Slice 549 of 671; CT scan slice 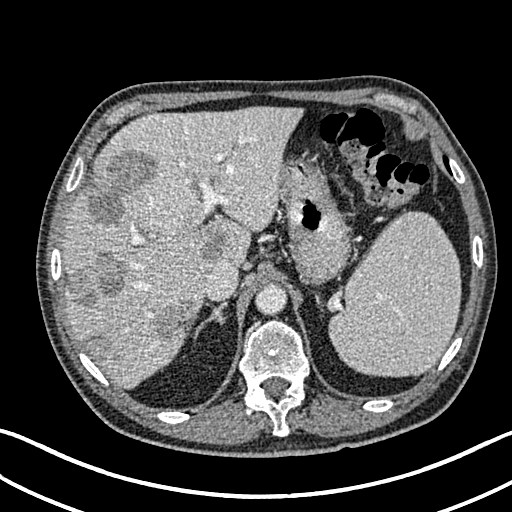

{
  "liver": [
    "bbox=[64, 107, 300, 386]"
  ],
  "focal_liver_lesion": [
    "bbox=[87, 335, 111, 361]",
    "bbox=[151, 303, 189, 338]",
    "bbox=[200, 231, 225, 262]",
    "bbox=[68, 250, 128, 305]",
    "bbox=[87, 152, 159, 224]"
  ]
}